FLAIR MR.
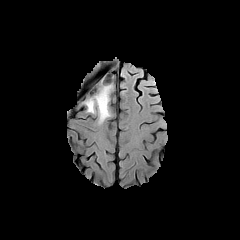
T1-weighted magnetic resonance.
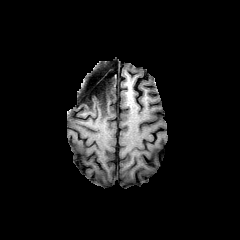
Post-contrast T1-weighted MR image.
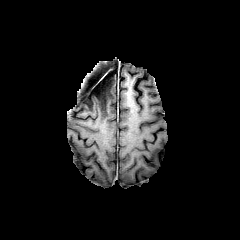
T2-weighted MR image.
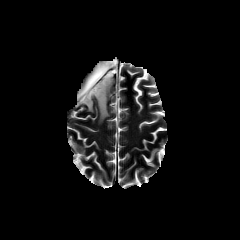
240x240.
<segmentation>
  <non-enhancing_tumor_core>box=[82, 82, 109, 105]</non-enhancing_tumor_core>
  <edema>box=[82, 84, 113, 122]</edema>
</segmentation>